Image size 512x512 | CT image 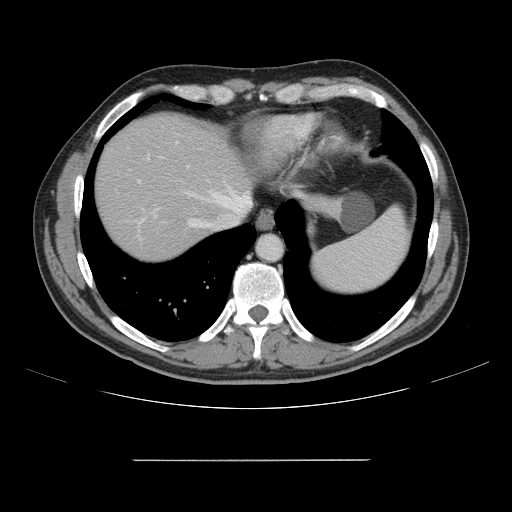 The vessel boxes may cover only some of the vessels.
<segmentation>
  <hepatic_vessel>228 189 230 191, 188 219 212 226, 185 191 234 204, 154 215 156 217, 176 141 178 143, 137 219 144 223, 147 154 149 159</hepatic_vessel>
</segmentation>